FLAIR MR image.
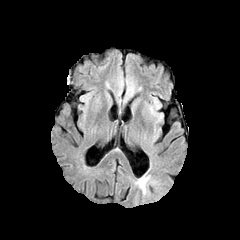
T1-weighted MR image.
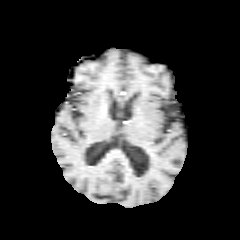
Post-contrast T1-weighted MR.
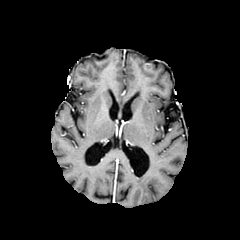
T2-weighted MR.
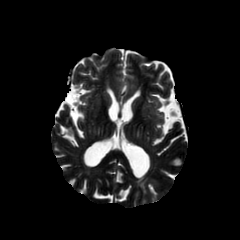
Brain
* edema: <box>141,176,149,187</box>